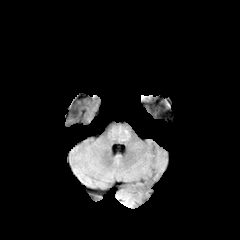
FLAIR MR.
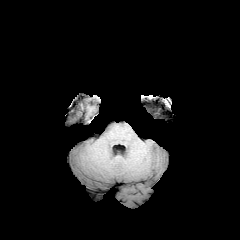
Same slice, T1-weighted MR image.
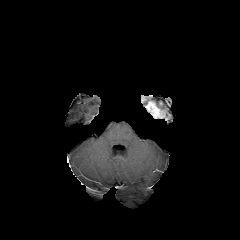
Same slice, post-contrast T1-weighted MR.
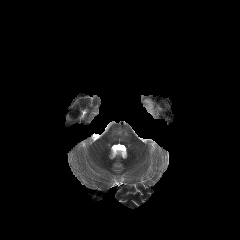
T2-weighted MR.
The enhancing tumor is at region(146, 106, 158, 117).